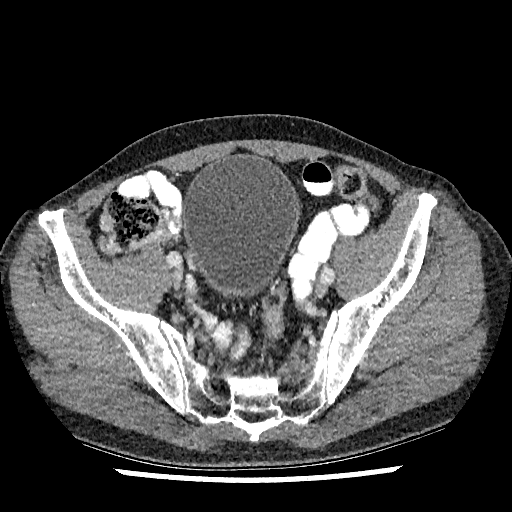
Computed tomography
The urinary bladder is bounded by l=183, t=157, r=297, b=297.